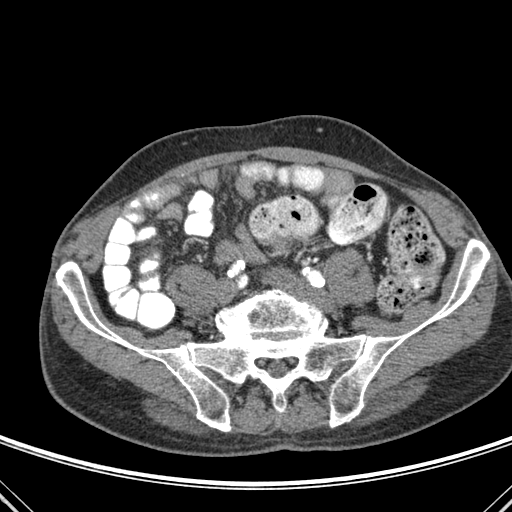

CT scan slice

<segmentation>
  <bone>[56,239,489,431]</bone>
</segmentation>